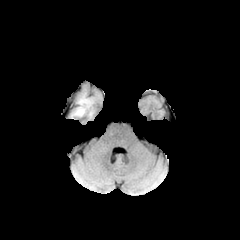
FLAIR MR image.
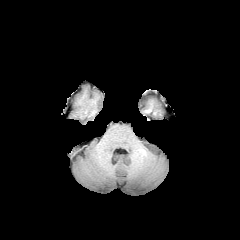
T1-weighted MR.
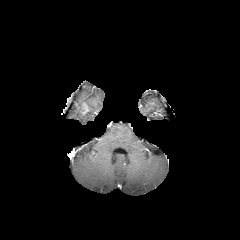
Same slice, post-contrast T1-weighted MR image.
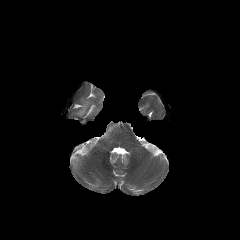
T2-weighted MR image.
Head
{"edema": ["(76, 97, 93, 115)"]}